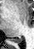

Hippocampus | MRI
Posterior hippocampus: bounding box {"x1": 9, "y1": 37, "x2": 22, "y2": 42}.